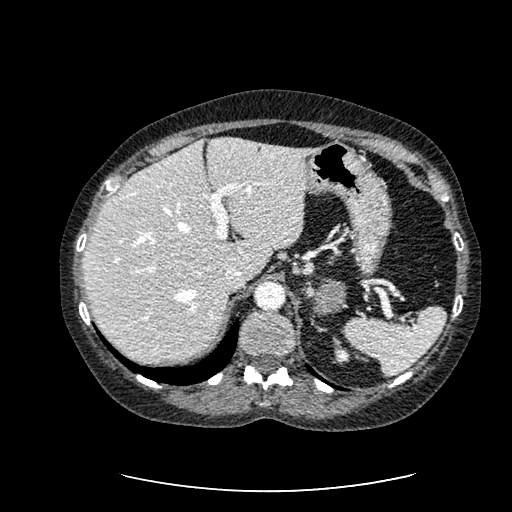

Abdomen; CT
The liver appears at {"x1": 83, "y1": 138, "x2": 325, "y2": 362}. The kidney lies within {"x1": 336, "y1": 349, "x2": 348, "y2": 361}.